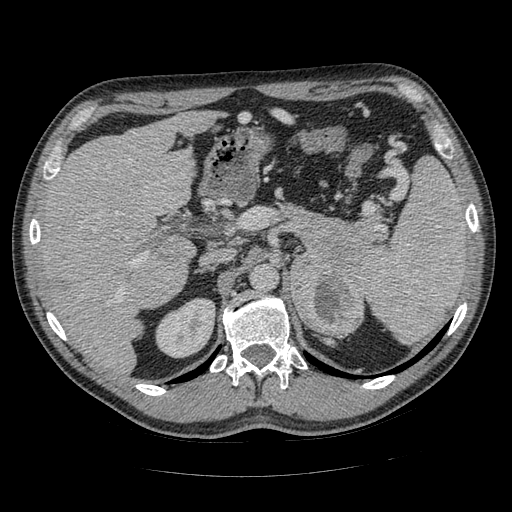 CT scan slice
<segmentation>
  <pancreas>285 207 378 276</pancreas>
  <pancreatic_tumor>291 254 364 337</pancreatic_tumor>
</segmentation>